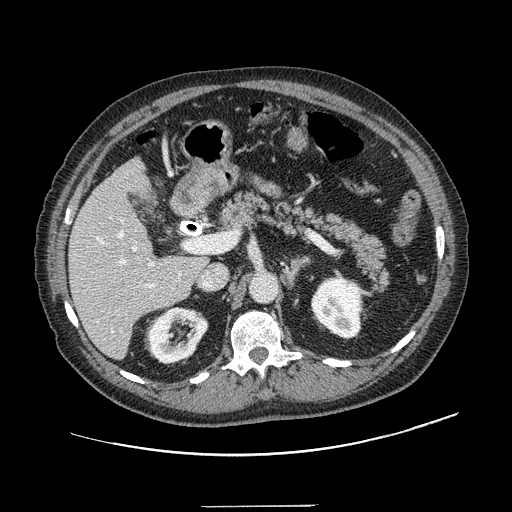
Computed tomography
Pancreas at [x1=213, y1=190, x2=390, y2=294].